512x512 px, CT slice
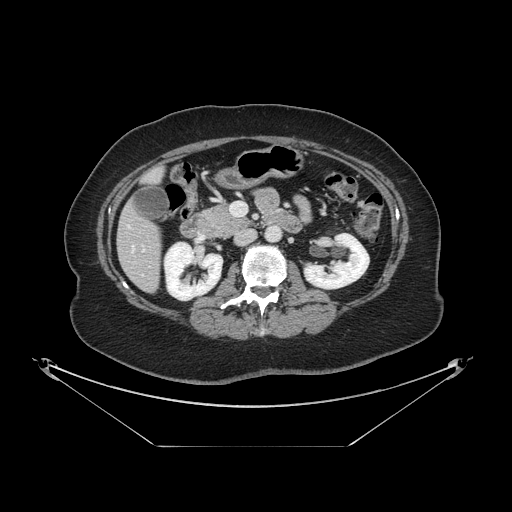

pancreas:
  - 203:204:252:237